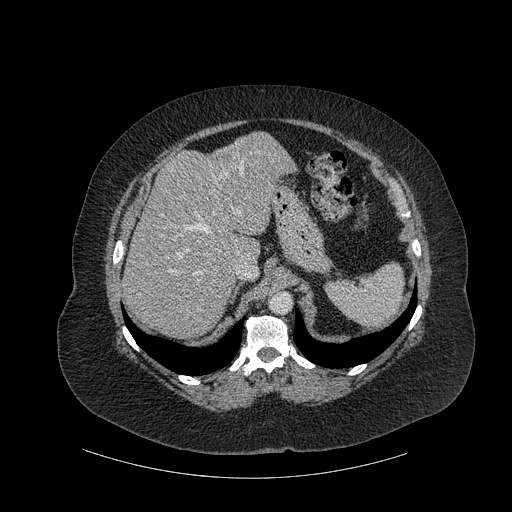
CT image

7 bone regions appear at bbox(123, 327, 138, 350); bbox(412, 240, 420, 255); bbox(179, 375, 199, 384); bbox(230, 316, 314, 374); bbox(113, 241, 123, 262); bbox(348, 364, 366, 374); bbox(409, 305, 421, 329). The liver is bounded by bbox(122, 132, 293, 338). 2 lung regions appear at bbox(123, 312, 243, 375); bbox(293, 291, 416, 367).